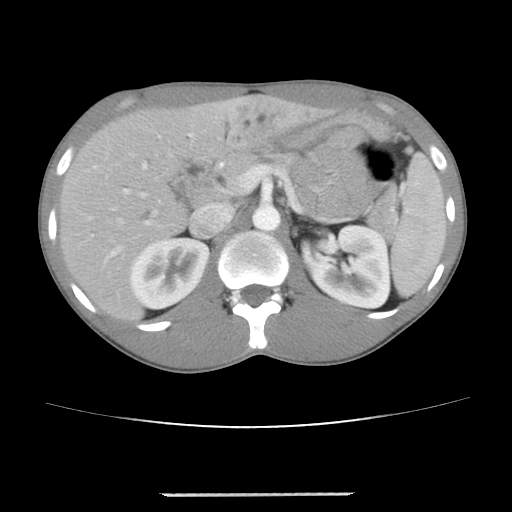
512x512 px | Liver | Computed tomography

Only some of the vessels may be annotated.
<segmentation>
  <hepatic_vessel>x1=148 y1=221 x2=150 y2=224, x1=144 y1=165 x2=145 y2=167, x1=125 y1=190 x2=128 y2=193</hepatic_vessel>
  <liver_tumor>x1=222 y1=114 x2=267 y2=139</liver_tumor>
</segmentation>